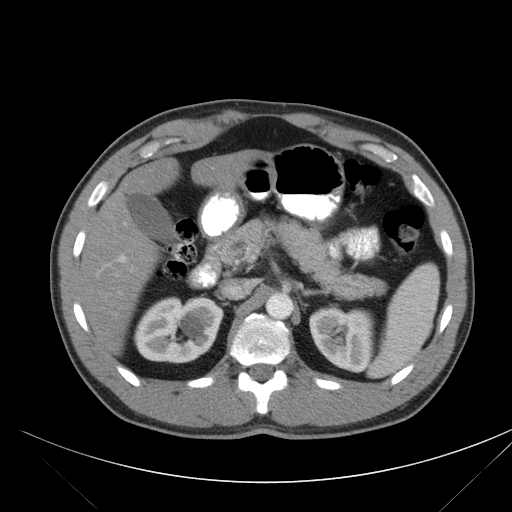

512x512. CT scan slice. The pancreas is at {"x1": 213, "y1": 217, "x2": 387, "y2": 301}.